FLAIR MR.
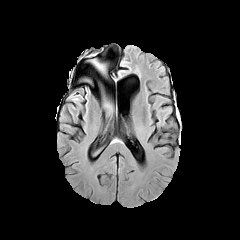
T1-weighted MR image.
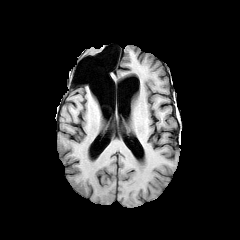
Post-contrast T1-weighted magnetic resonance.
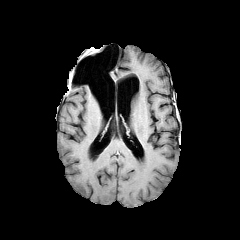
T2-weighted MR image.
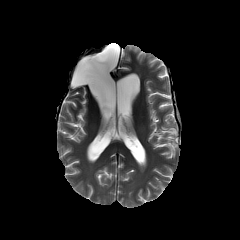
Head
Edema = 102:100:113:113, 87:55:103:67.